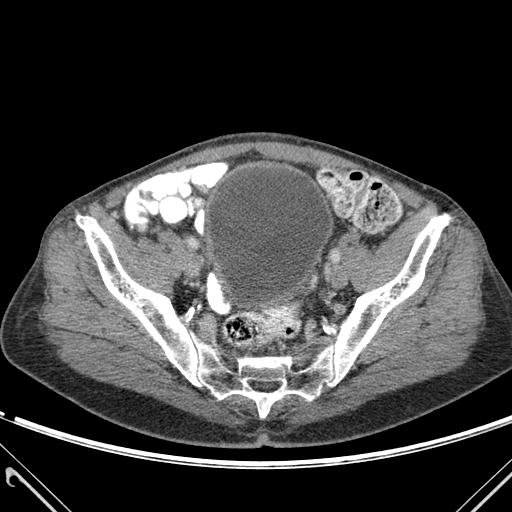 Pelvis; CT scan slice
{"bone": ["x1=76 y1=214 x2=449 y2=417", "x1=186 y1=308 x2=193 y2=320"], "urinary_bladder": ["x1=209 y1=167 x2=330 y2=303"]}